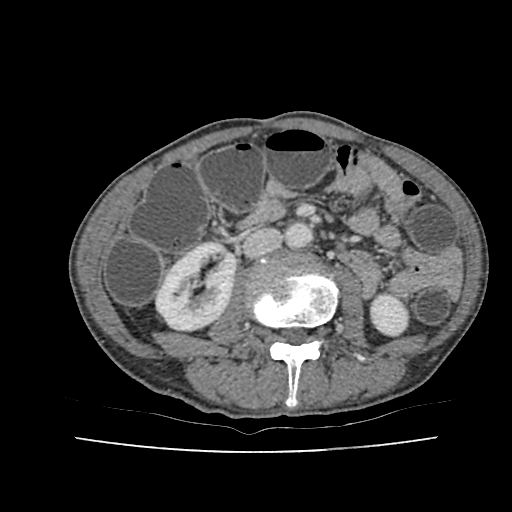
Abdomen, CT
Kidney — <bbox>156, 243, 235, 329</bbox>, <bbox>371, 296, 406, 334</bbox>.